Slice index 435, CT slice, Abdomen 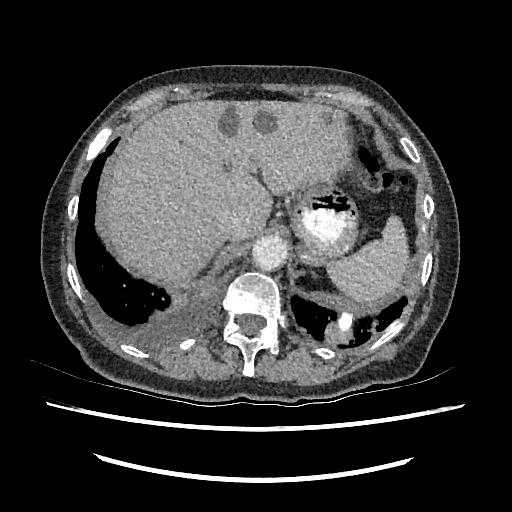

liver: rect(106, 101, 346, 282) | focal liver lesion: rect(322, 112, 332, 124); rect(253, 110, 277, 131); rect(220, 105, 239, 136); rect(222, 162, 232, 172)